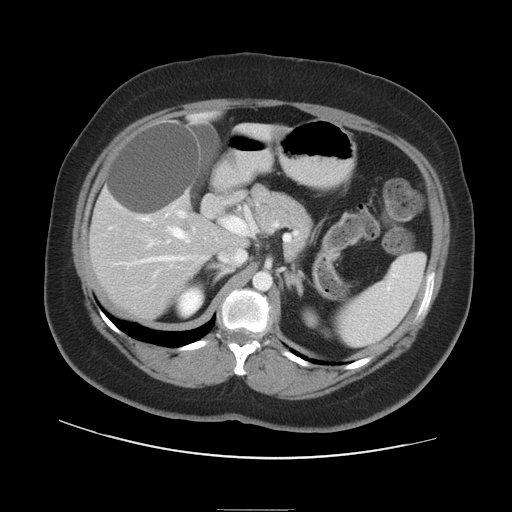

Liver. CT. 512x512 px.
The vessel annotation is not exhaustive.
4 hepatic vessel regions appear at bbox=[225, 217, 242, 233]; bbox=[158, 256, 183, 260]; bbox=[169, 227, 187, 240]; bbox=[179, 211, 183, 215].